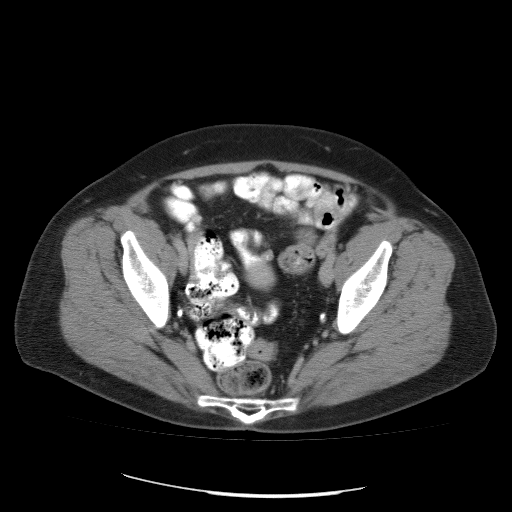 CT. Image size 512x512.

colon_tumor:
  - (248,339,274,360)